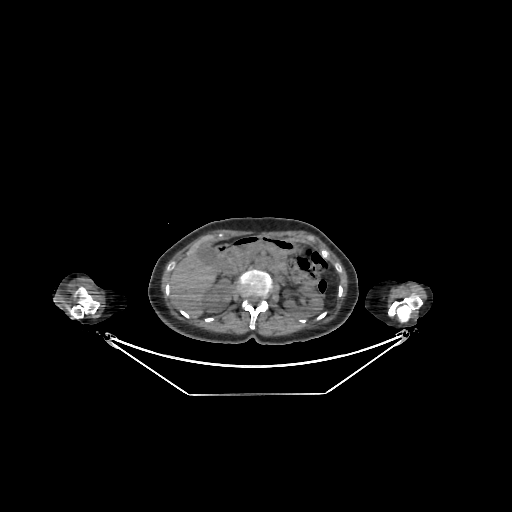
512x512 | Computed tomography | Abdomen
<segmentation>
  <liver>[168,250,219,317], [230,247,243,270]</liver>
  <kidney>[201,277,233,311], [283,285,323,319]</kidney>
</segmentation>